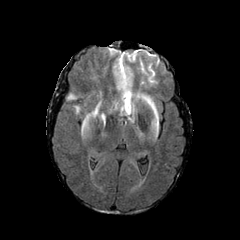
FLAIR MR image.
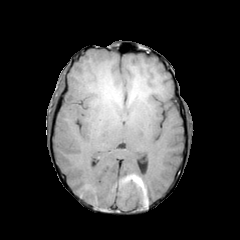
T1-weighted MR.
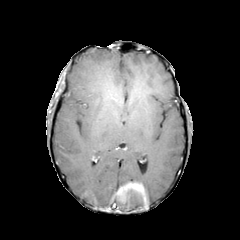
Post-contrast T1-weighted MR.
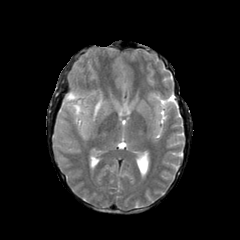
T2-weighted magnetic resonance.
Image size 240x240
<segmentation>
  <edema>(x1=66, y1=92, x2=79, y2=101), (x1=92, y1=101, x2=101, y2=118)</edema>
</segmentation>